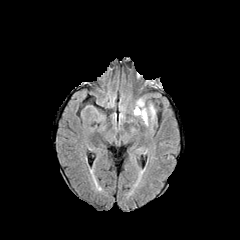
FLAIR MRI.
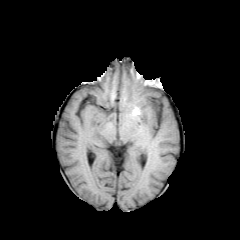
T1-weighted MR of the same slice.
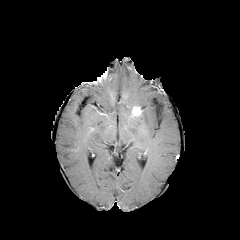
Post-contrast T1-weighted MR of the same slice.
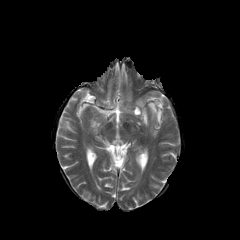
T2-weighted MR image.
Image size 240x240
The enhancing tumor lies within [132,106,142,116]. The edema is located at [140,109,147,124].